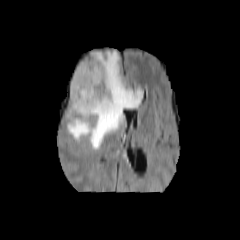
FLAIR magnetic resonance.
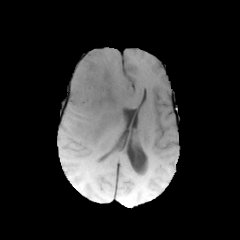
Same slice, T1-weighted MR image.
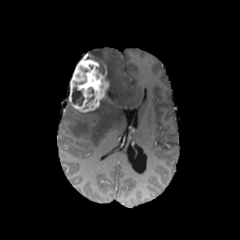
Same slice, post-contrast T1-weighted magnetic resonance.
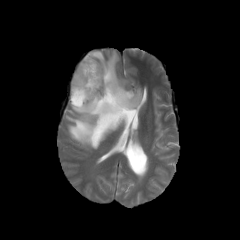
T2-weighted MR image.
Brain.
2 non-enhancing tumor core regions are bounded by 71:87:83:105, 90:55:105:74. The edema is located at 66:51:143:149. The enhancing tumor lies within 69:53:109:112.